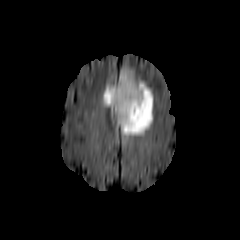
FLAIR MR image.
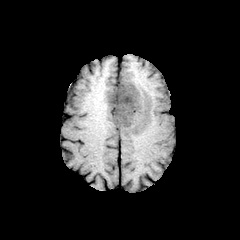
Same slice, T1-weighted MR image.
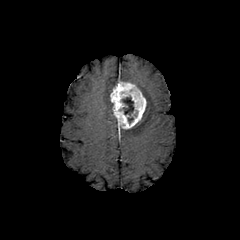
Same slice, post-contrast T1-weighted magnetic resonance.
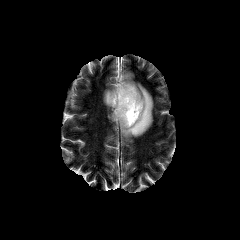
T2-weighted MRI.
Segmented structures:
• non-enhancing tumor core: (122, 97, 133, 114)
• edema: (102, 84, 113, 109), (120, 69, 153, 138)
• enhancing tumor: (110, 77, 146, 129)